Abdomen, CT, 512x512
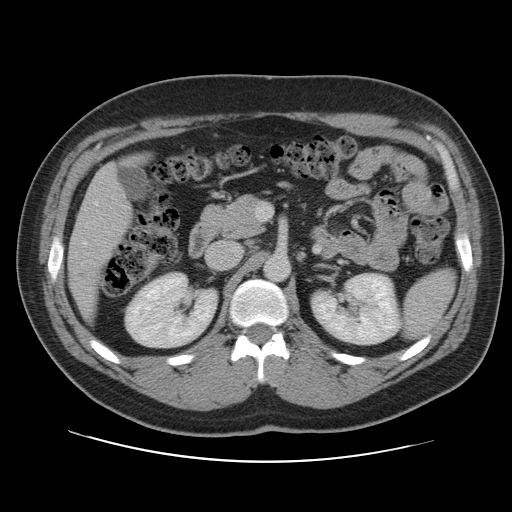
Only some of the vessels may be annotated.
Hepatic vessel = 94:201:97:204, 82:303:90:316, 88:287:93:289, 75:277:77:281, 72:284:73:287, 83:241:86:244, 80:216:81:217, 108:165:114:169.